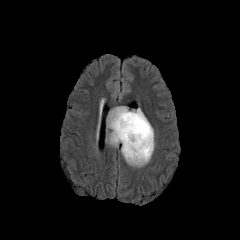
FLAIR MRI.
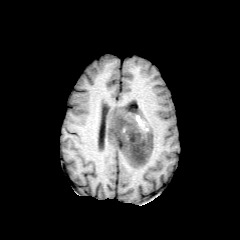
T1-weighted MR image.
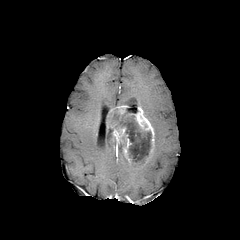
Post-contrast T1-weighted MRI of the same slice.
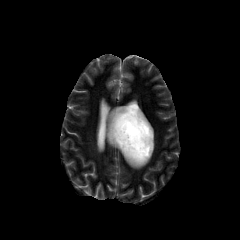
T2-weighted MR of the same slice.
240x240.
Annotated regions:
- edema: x1=120, y1=141, x2=155, y2=168
- enhancing tumor: x1=109, y1=106, x2=126, y2=114; x1=134, y1=107, x2=154, y2=155; x1=107, y1=120, x2=131, y2=161
- non-enhancing tumor core: x1=118, y1=137, x2=125, y2=151; x1=106, y1=108, x2=151, y2=164